Hippocampus; MR image; Field of view 37 mm wide, 1.00 mm slice spacing 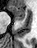 The anterior hippocampus lies within 9 6 24 19. The posterior hippocampus is located at 16 20 22 20.